Magnetic resonance, Hippocampus
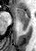
The posterior hippocampus is located at rect(22, 23, 28, 29). The anterior hippocampus is at rect(13, 8, 29, 22).